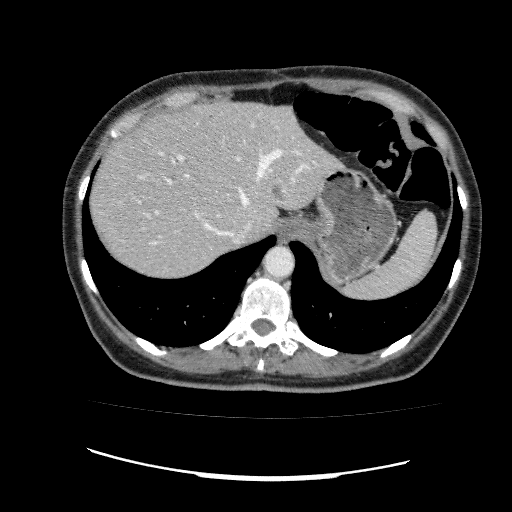 CT slice. The liver lies within x1=90, y1=100, x2=343, y2=279. The hepatic lesion is located at x1=271, y1=184, x2=284, y2=201.